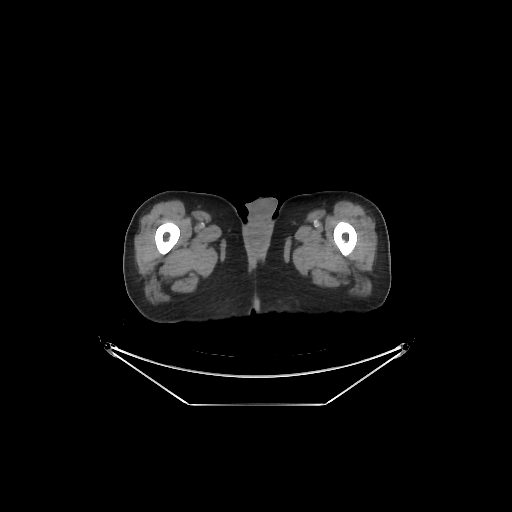

Computed tomography
bone:
  - l=334, t=221, r=356, b=255
  - l=155, t=221, r=179, b=254